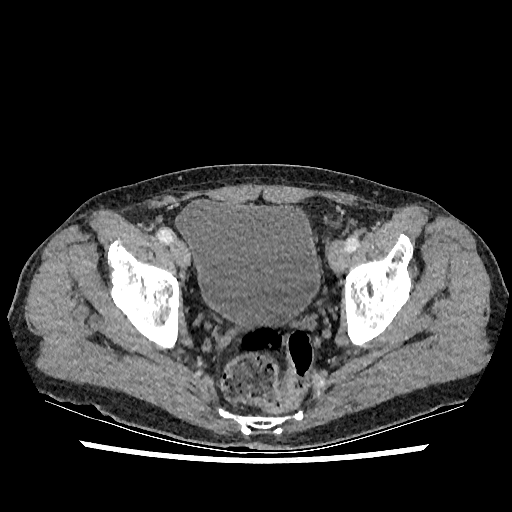 Computed tomography. - urinary bladder: bbox=[176, 198, 320, 332]